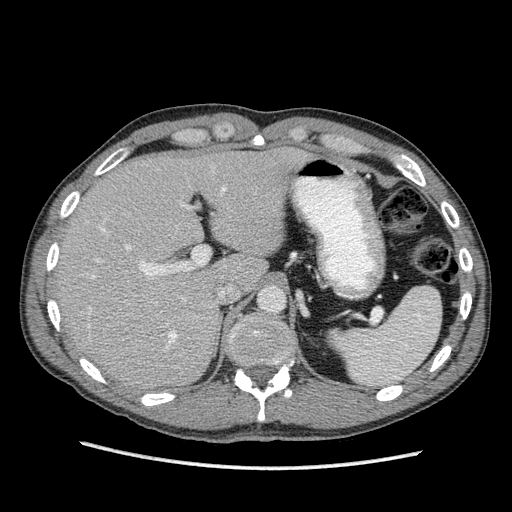 Liver | 512x512 px | CT scan slice

Annotated regions:
* liver: rect(53, 145, 319, 393)